CT. 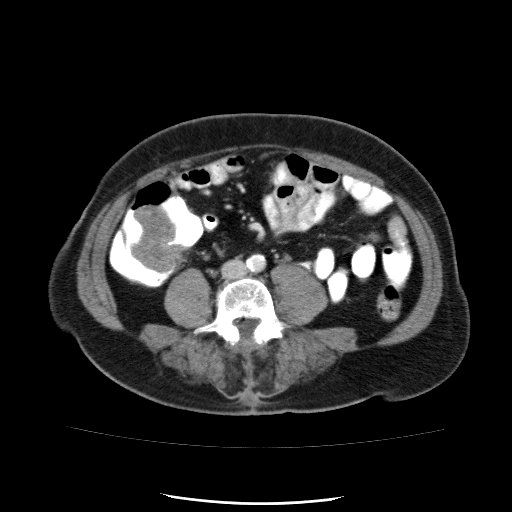
The colon tumor is bounded by {"x1": 131, "y1": 204, "x2": 186, "y2": 272}.